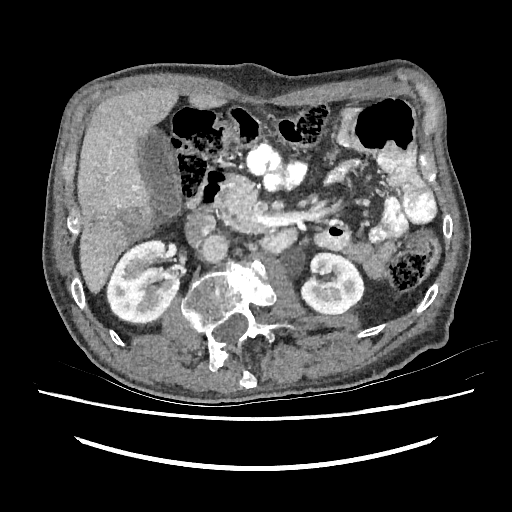

CT slice | Liver
3 focal liver lesion regions appear at rect(86, 207, 148, 242); rect(91, 187, 100, 197); rect(114, 244, 123, 253). 2 liver regions are located at rect(77, 88, 177, 293); rect(189, 93, 226, 108). 2 kidney regions are bounded by rect(302, 253, 363, 314); rect(107, 241, 179, 322).